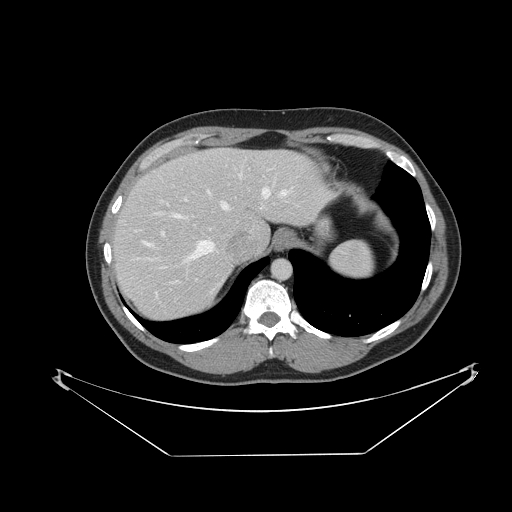
Abdomen; Computed tomography; 512x512 px
Spleen — 331 241 373 281.